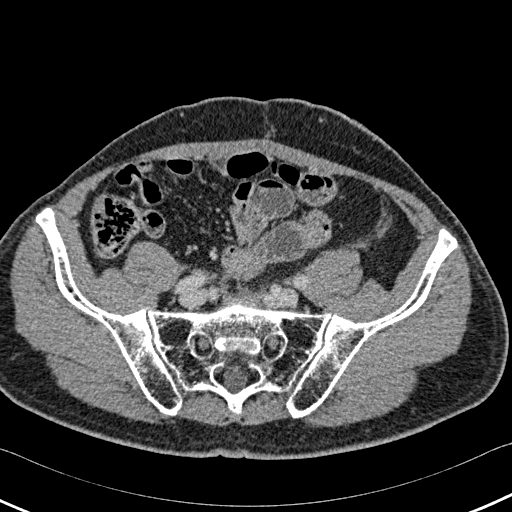
512x512 px | CT image

The bone is bounded by {"x1": 36, "y1": 208, "x2": 456, "y2": 417}.